Image width 339 mm, Abdomen, CT, 512x512 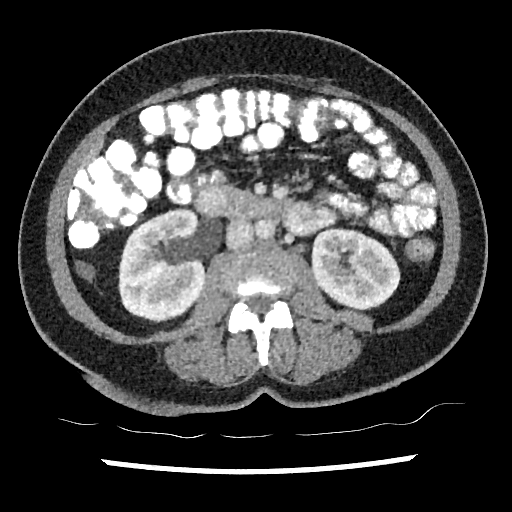

The liver is at box(83, 139, 103, 166). 2 kidney regions are bounded by box(120, 211, 204, 320); box(312, 230, 399, 308).